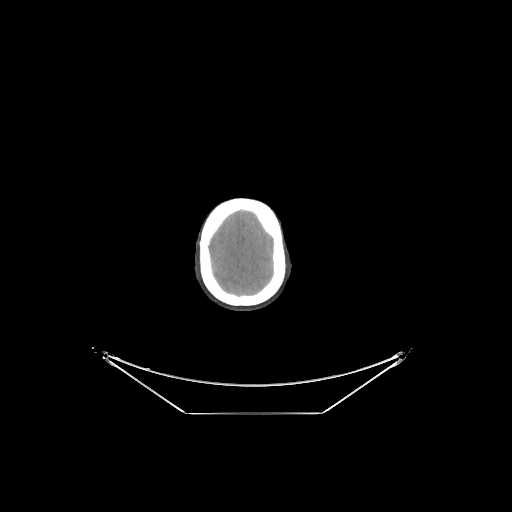 CT scan slice, 512x512 px, Head
Brain = left=208, top=211, right=273, bottom=295.